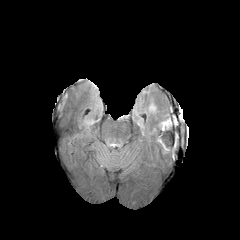
FLAIR MR image.
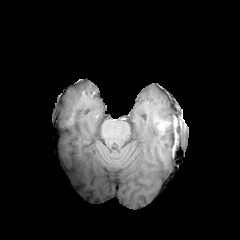
T1-weighted MR.
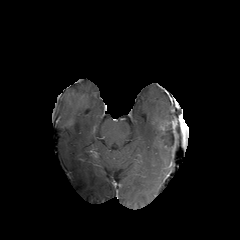
Post-contrast T1-weighted MR of the same slice.
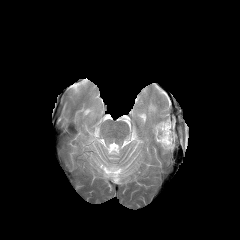
T2-weighted MR.
Brain; 240x240
Findings:
- edema: <box>139,101,159,116</box>, <box>103,141,122,155</box>, <box>152,110,172,150</box>, <box>133,109,144,128</box>